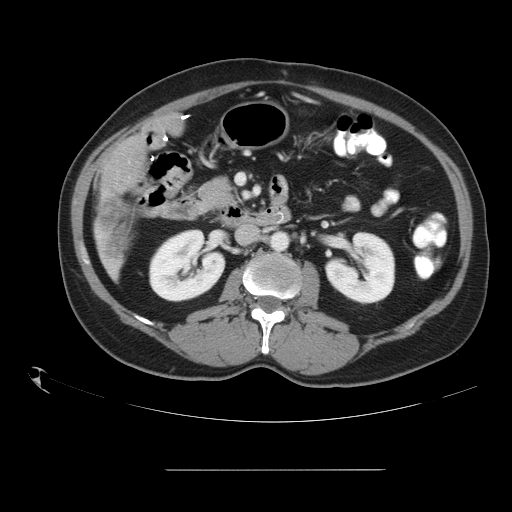
CT

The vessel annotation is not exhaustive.
The liver tumor is at {"x1": 100, "y1": 193, "x2": 118, "y2": 258}.